CT scan slice. Abdomen. 512x512.

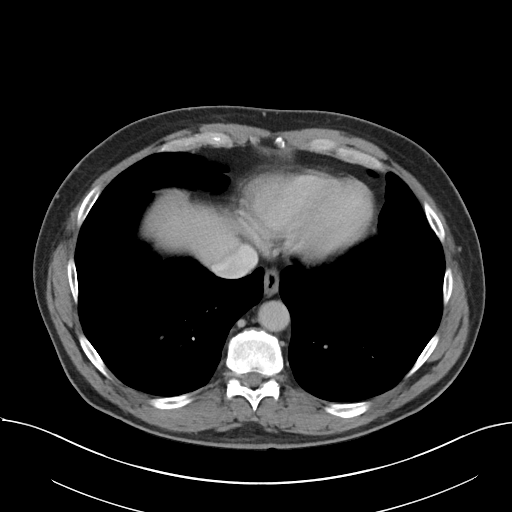
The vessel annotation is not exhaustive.
Findings:
• hepatic vessel: 213,267,250,277